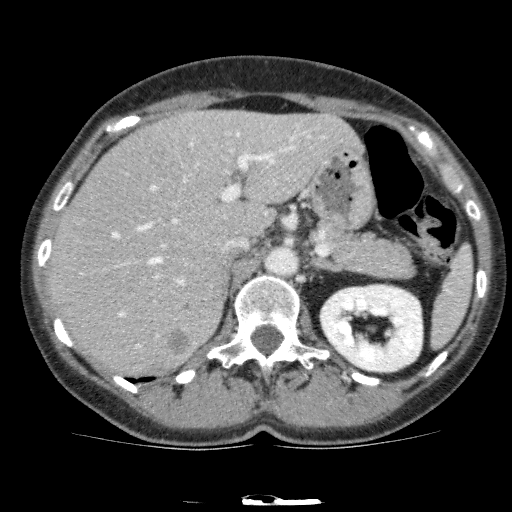

Computed tomography.
Liver lesion = box(166, 327, 191, 356); box(153, 147, 170, 157).
Liver = box(48, 110, 365, 375).
Kidney = box(321, 285, 422, 371).